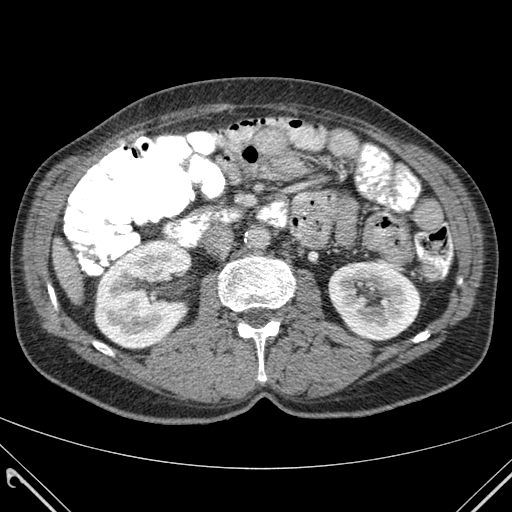

512x512 | CT image

bone: (218, 257, 294, 311), (238, 321, 279, 380), (48, 285, 56, 307), (93, 342, 112, 354), (413, 331, 429, 341) | liver: (53, 238, 82, 302) | kidney: (329, 263, 419, 339), (96, 241, 185, 347)